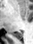

Hippocampus, MR image
The posterior hippocampus lies within box=[14, 33, 22, 39].